Field of view 360 mm wide, 1.24 mm slice spacing | Computed tomography | Slice 131 of 248 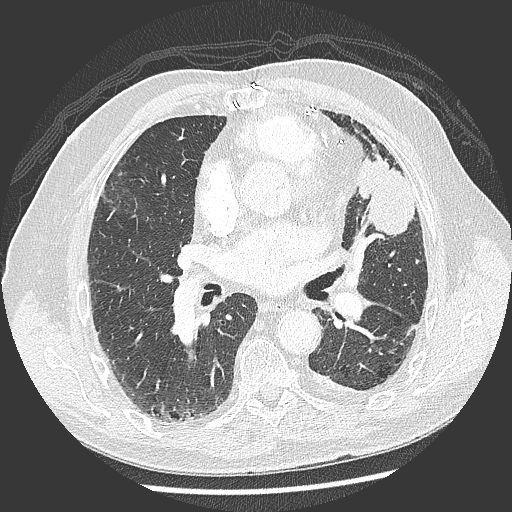

{"lung_tumor": ["357,150,415,234"]}